Field of view 700 mm wide, 3.27 mm slice spacing; Image size 512x512; Computed tomography
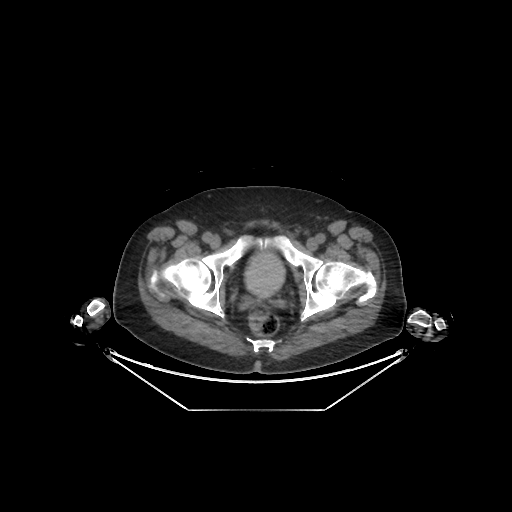

Urinary bladder: (245,243,284,297).